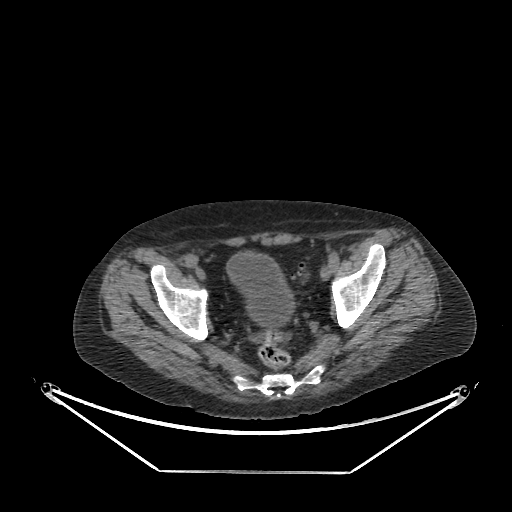
CT scan slice | Lower abdomen | 512x512 px

Urinary bladder — bbox=[226, 250, 295, 336].